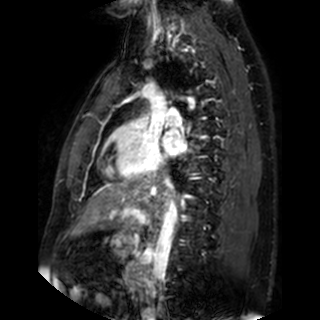
Heart | MRI slice | 320x320
{
  "left_atrium": [
    "<bbox>163, 129, 187, 156</bbox>"
  ]
}